Abdomen | Computed tomography 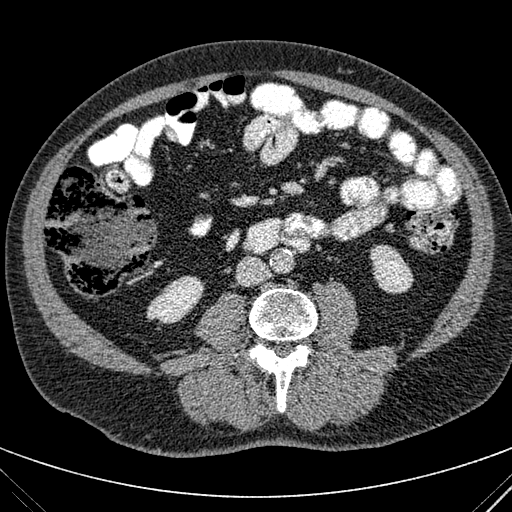
2 kidney regions appear at l=370, t=245, r=413, b=292; l=147, t=276, r=203, b=322.